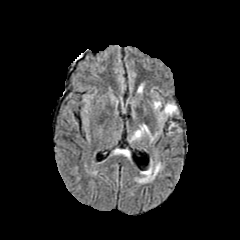
FLAIR MR image.
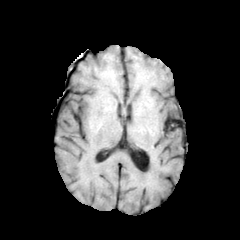
T1-weighted MRI.
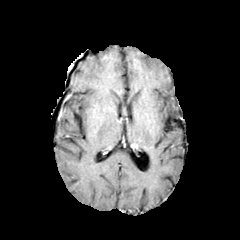
Post-contrast T1-weighted MRI.
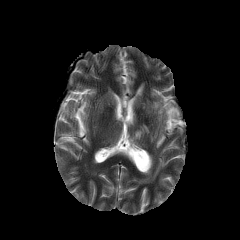
T2-weighted MR of the same slice.
Brain
* edema: bbox=[148, 164, 162, 176]; bbox=[134, 125, 147, 137]; bbox=[153, 94, 178, 121]